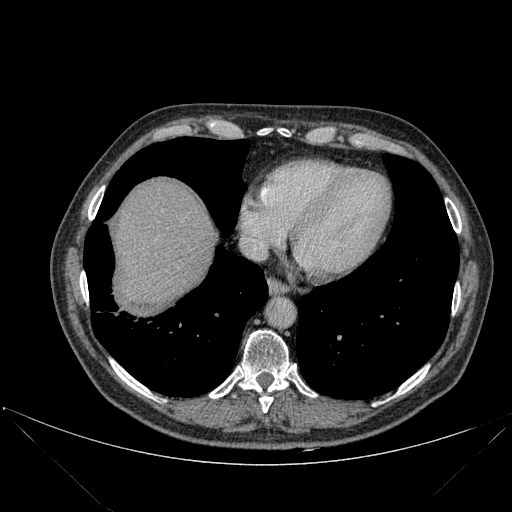

Computed tomography. Abdomen.

Bone at <box>110,360,152,397</box>, <box>396,366,428,394</box>, <box>259,396,272,412</box>, <box>88,186,104,219</box>, <box>209,330,316,398</box>, <box>446,198,461,232</box>, <box>80,271,88,301</box>, <box>452,284,460,314</box>.
Lung at <box>296,154,458,399</box>, <box>83,137,267,396</box>.
Liver at <box>109,183,218,311</box>.